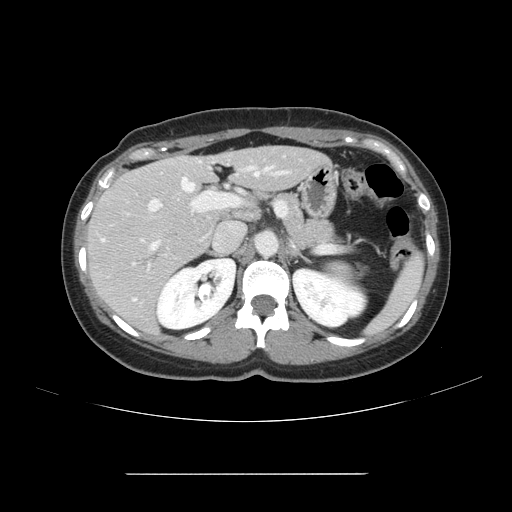

Image size 512x512 | Liver | CT slice
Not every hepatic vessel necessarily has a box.
Hepatic vessel = (249,166,255,170), (133,298,136,300), (151,242,158,248), (102,239,104,240), (277,171,287,173), (149,200,161,210), (255,171,258,175), (265,166,272,170), (183,178,186,181).